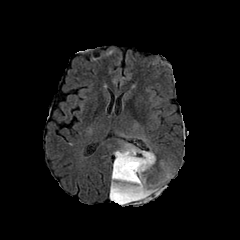
FLAIR MRI.
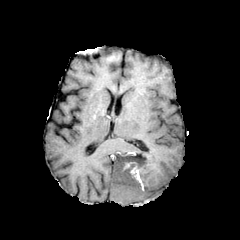
T1-weighted MRI of the same slice.
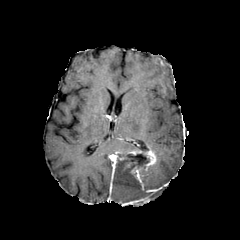
Post-contrast T1-weighted magnetic resonance.
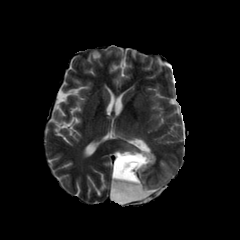
T2-weighted MR image of the same slice.
Edema: bounding box box(141, 164, 159, 187); box(114, 184, 145, 195); box(118, 144, 139, 151).
Non-enhancing tumor core: bounding box box(111, 150, 157, 202).
Enhancing tumor: bounding box box(122, 197, 147, 204); box(145, 151, 155, 165); box(112, 152, 121, 177).